Field of view 500x500 mm, Slice 52/247, CT slice

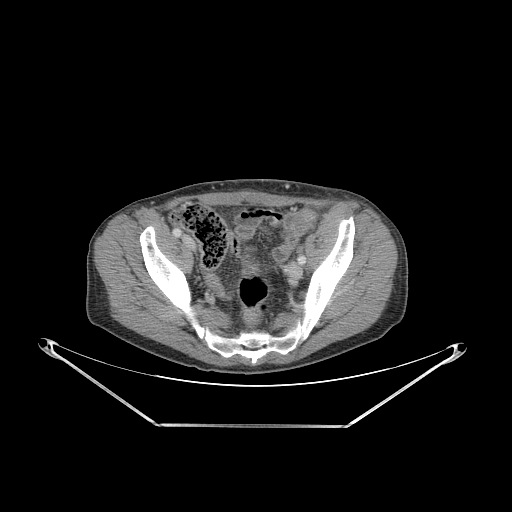

The bone is bounded by region(140, 217, 354, 363).